CT slice, Abdomen

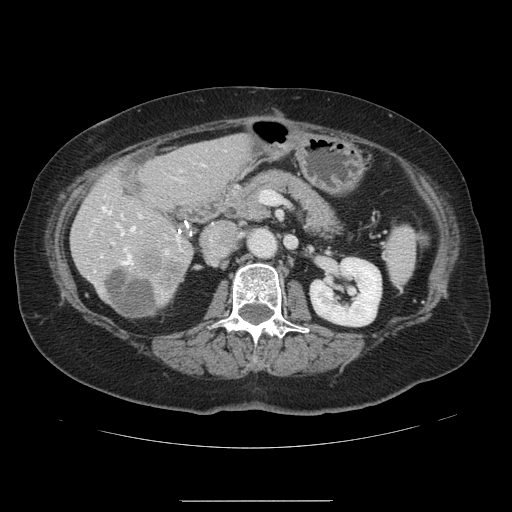 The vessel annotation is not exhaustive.
Segmented structures:
• liver tumor: x1=140 y1=253 x2=185 y2=288, x1=109 y1=271 x2=158 y2=314
• hepatic vessel: x1=122 y1=246 x2=132 y2=264, x1=120 y1=229 x2=123 y2=234, x1=100 y1=255 x2=101 y2=256, x1=130 y1=226 x2=135 y2=231, x1=94 y1=219 x2=96 y2=220, x1=90 y1=231 x2=91 y2=233, x1=164 y1=249 x2=167 y2=253, x1=102 y1=206 x2=109 y2=213, x1=121 y1=214 x2=122 y2=216, x1=201 y1=163 x2=203 y2=165, x1=116 y1=224 x2=119 y2=227, x1=138 y1=214 x2=140 y2=216, x1=111 y1=241 x2=112 y2=242, x1=181 y1=179 x2=183 y2=181